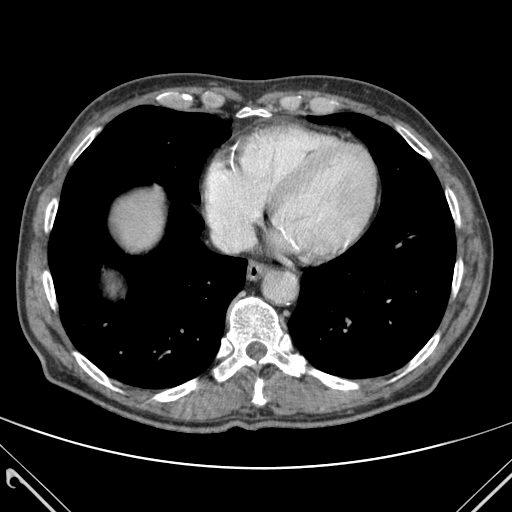
CT image; 512x512

<segmentation>
  <lung>box(288, 113, 455, 378); box(48, 105, 246, 388)</lung>
  <bone>box(70, 130, 97, 159); box(214, 297, 305, 380); box(45, 197, 57, 231); box(43, 269, 55, 308); box(154, 380, 195, 401); box(406, 335, 438, 371); box(253, 379, 265, 404); box(398, 127, 431, 157); box(237, 107, 270, 117); box(446, 190, 459, 224); box(452, 261, 462, 293); box(74, 352, 115, 389); box(309, 369, 357, 389)</bone>
  <liver>box(114, 194, 160, 246)</liver>
</segmentation>